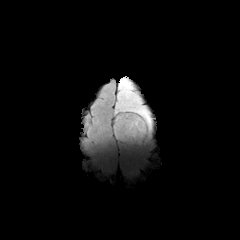
FLAIR magnetic resonance.
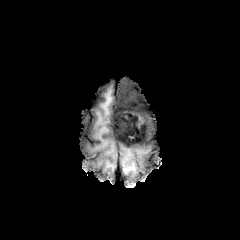
T1-weighted MRI of the same slice.
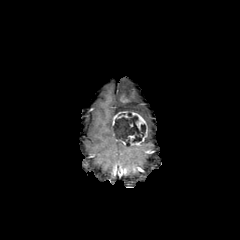
Post-contrast T1-weighted MRI of the same slice.
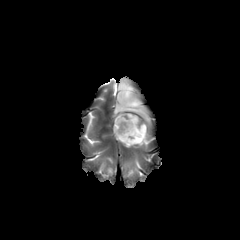
T2-weighted MR image of the same slice.
240x240 px, Brain
<segmentation>
  <non-enhancing_tumor_core>region(113, 100, 145, 145)</non-enhancing_tumor_core>
  <enhancing_tumor>region(128, 112, 147, 145); region(112, 111, 130, 125)</enhancing_tumor>
  <edema>region(116, 77, 150, 127)</edema>
</segmentation>